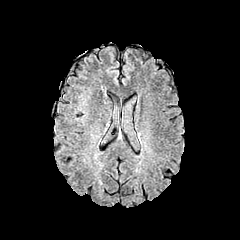
FLAIR MRI.
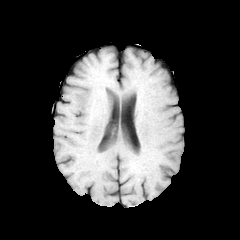
T1-weighted MR.
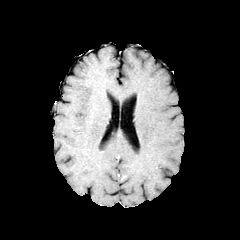
Post-contrast T1-weighted MRI.
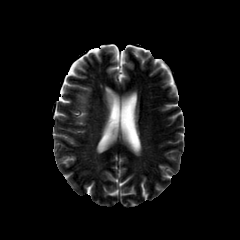
T2-weighted MR image.
240x240.
The edema is bounded by box(78, 95, 87, 115).